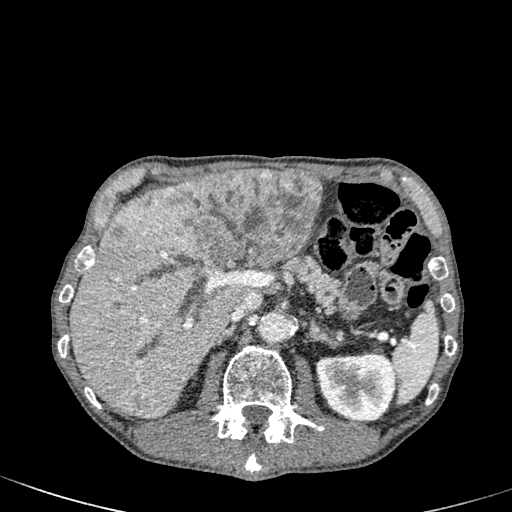

CT scan slice
Kidney = [x1=315, y1=354, x2=398, y2=420].
Liver lesion = [x1=164, y1=318, x2=173, y2=327], [x1=166, y1=169, x2=321, y2=270], [x1=111, y1=226, x2=125, y2=238], [x1=132, y1=393, x2=147, y2=409], [x1=113, y1=301, x2=126, y2=309].
Liver = [x1=70, y1=184, x2=248, y2=417].